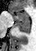
Hippocampus | MRI slice
Posterior hippocampus at l=15, t=22, r=29, b=33.
Anterior hippocampus at l=11, t=12, r=29, b=21.